FLAIR magnetic resonance.
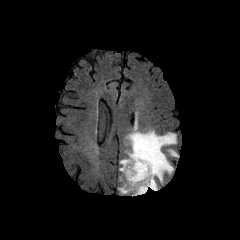
T1-weighted MRI.
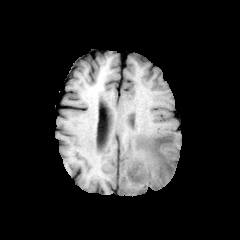
Post-contrast T1-weighted MR image.
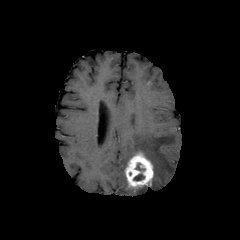
T2-weighted magnetic resonance.
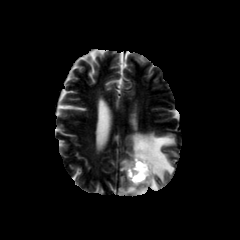
Head
Annotated regions:
* enhancing tumor: 124 150 154 194
* edema: 118 174 129 193, 132 186 147 195, 119 118 178 190